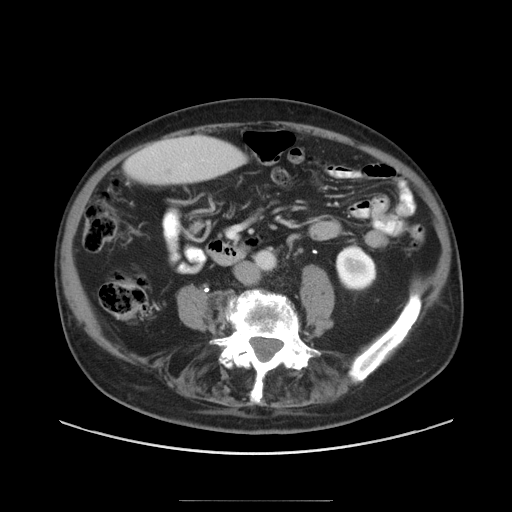

CT scan slice | Abdomen

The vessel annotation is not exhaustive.
The hepatic vessel is bounded by x1=186 y1=164 x2=189 y2=167.